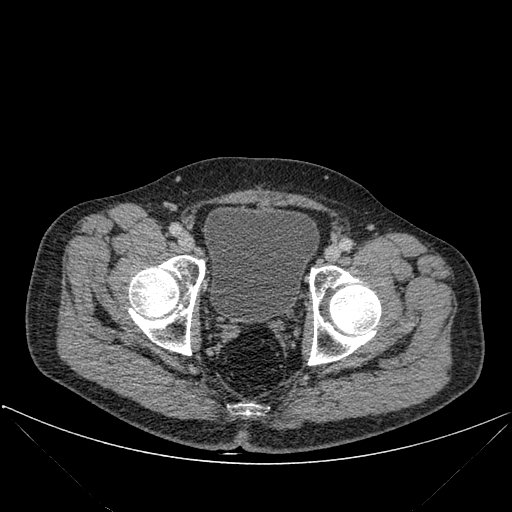
CT scan slice
Bone: 229, 403, 258, 414; 128, 255, 205, 355; 308, 265, 380, 365.
Urinary bladder: 203, 204, 318, 323.